CT slice, Slice 378 of 751

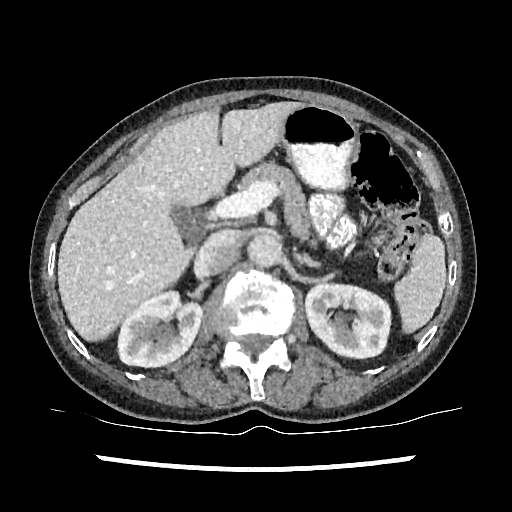

Annotated regions:
• liver: [x1=59, y1=103, x2=303, y2=340]
• kidney: [x1=306, y1=285, x2=389, y2=357], [x1=118, y1=293, x2=201, y2=369]